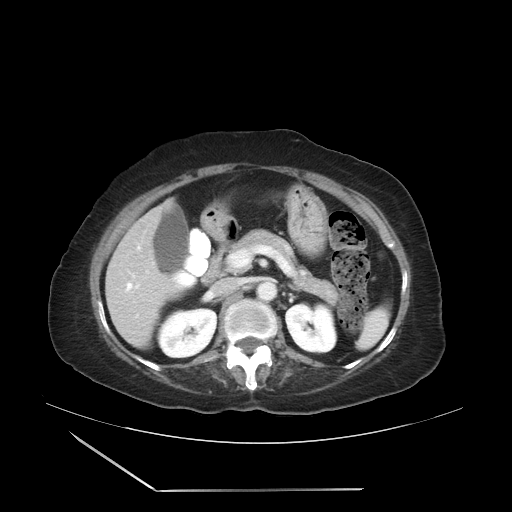

Computed tomography. Abdomen. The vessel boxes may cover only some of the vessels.
hepatic_vessel:
  - region(185, 282, 190, 284)
  - region(175, 282, 179, 287)
  - region(133, 301, 135, 302)
  - region(146, 270, 148, 272)
  - region(137, 240, 142, 250)
  - region(136, 314, 138, 317)
  - region(172, 279, 176, 280)
  - region(127, 271, 135, 276)
  - region(125, 282, 139, 297)